CT slice
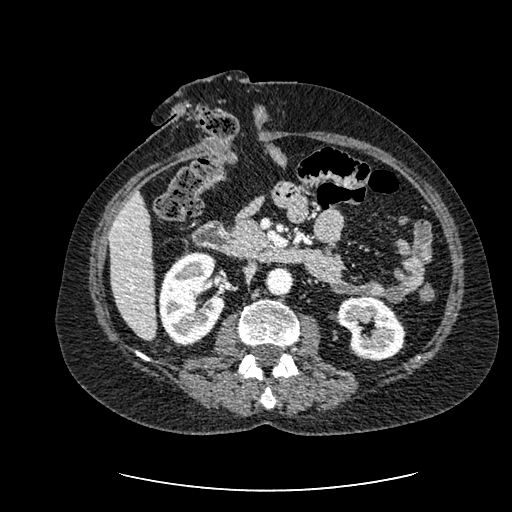 <segmentation>
  <liver>110, 190, 156, 339</liver>
  <kidney>338, 297, 404, 359; 159, 253, 223, 344</kidney>
</segmentation>